FLAIR MR image.
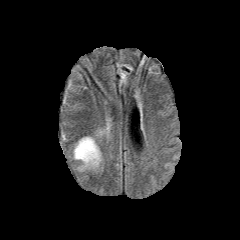
T1-weighted MR.
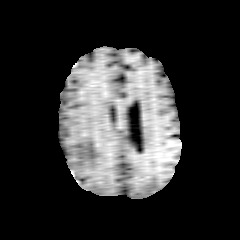
Post-contrast T1-weighted MR.
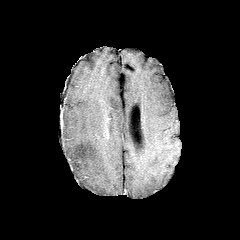
T2-weighted MR image.
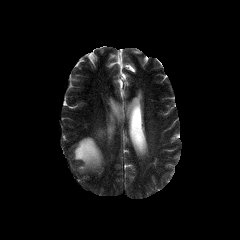
• edema: left=73, top=136, right=103, bottom=171